Liver. Computed tomography. 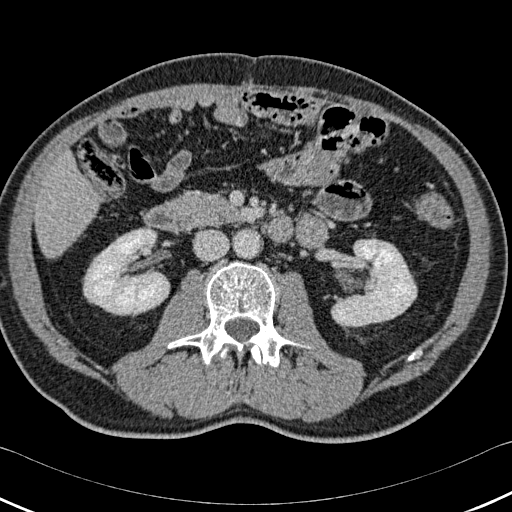 Liver at {"x1": 35, "y1": 154, "x2": 99, "y2": 257}.
Kidney at {"x1": 84, "y1": 229, "x2": 169, "y2": 314}, {"x1": 332, "y1": 239, "x2": 416, "y2": 325}.
Bone at {"x1": 168, "y1": 262, "x2": 308, "y2": 367}, {"x1": 220, "y1": 347, "x2": 227, "y2": 358}.